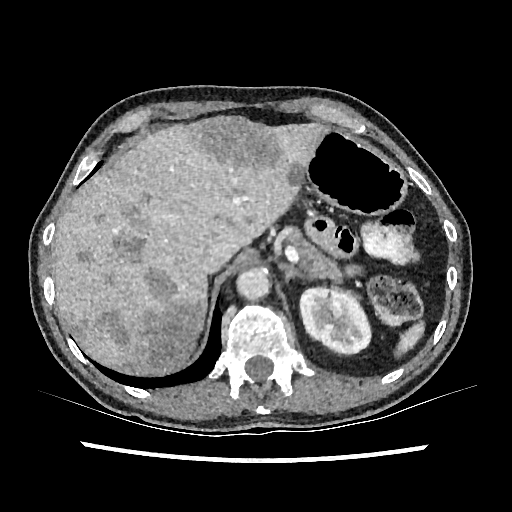 Computed tomography | 512x512 px
{"hepatic_lesion": ["x1=68, y1=314, x2=87, y2=339", "x1=188, y1=119, x2=283, y2=172", "x1=76, y1=251, x2=92, y2=263", "x1=244, y1=216, x2=253, y2=225", "x1=114, y1=233, x2=145, y2=263", "x1=95, y1=268, x2=201, y2=373", "x1=104, y1=274, x2=114, y2=285", "x1=122, y1=195, x2=147, y2=228", "x1=93, y1=214, x2=105, y2=223", "x1=286, y1=162, x2=305, y2=186", "x1=235, y1=188, x2=244, y2=194"], "liver": ["x1=182, y1=331, x2=199, y2=361", "x1=54, y1=123, x2=327, y2=373"], "kidney": ["x1=300, y1=288, x2=370, y2=353"]}